Slice index 20. MR image.

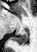
posterior hippocampus: region(11, 30, 26, 43)